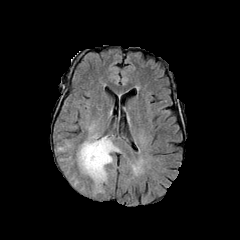
FLAIR magnetic resonance.
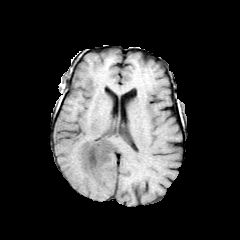
T1-weighted MR image of the same slice.
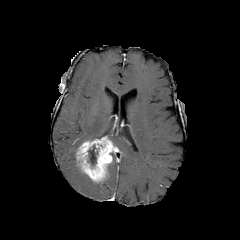
Same slice, post-contrast T1-weighted MRI.
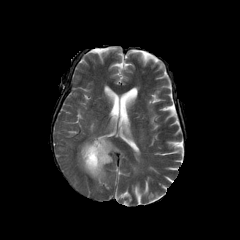
Same slice, T2-weighted MRI.
Head. 240x240.
The non-enhancing tumor core is located at bbox=[88, 146, 96, 165]. The enhancing tumor appears at bbox=[77, 136, 118, 181]. 3 edema regions appear at bbox=[73, 119, 102, 162]; bbox=[108, 134, 122, 152]; bbox=[91, 151, 116, 196].